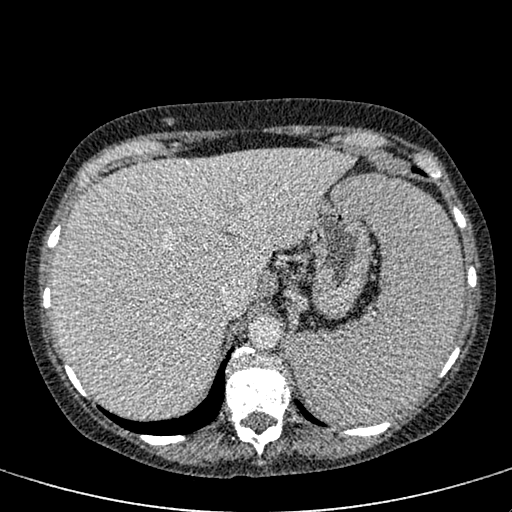 Computed tomography
The liver is located at 53:148:355:416.